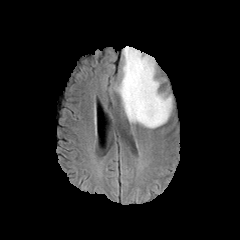
FLAIR MR image.
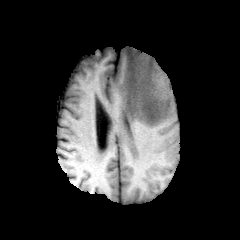
T1-weighted magnetic resonance.
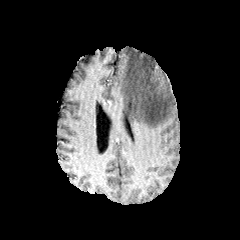
Post-contrast T1-weighted MR image.
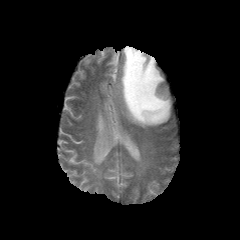
T2-weighted MRI of the same slice.
Head
The edema is located at (113,46,172,128).